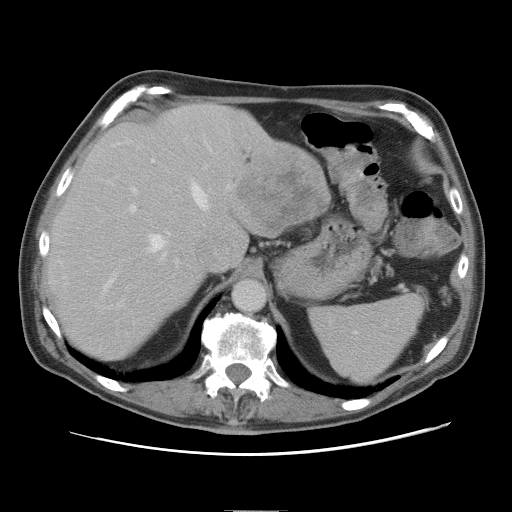
CT image

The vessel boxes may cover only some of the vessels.
<segmentation>
  <liver_tumor>rect(235, 170, 328, 233)</liver_tumor>
  <hepatic_vessel>rect(228, 185, 230, 188); rect(133, 189, 136, 192); rect(192, 185, 207, 207); rect(152, 160, 154, 161); rect(208, 146, 210, 149); rect(118, 303, 121, 305); rect(109, 182, 110, 183); rect(131, 205, 136, 212); rect(105, 280, 111, 290); rect(151, 235, 165, 251); rect(176, 259, 179, 264)</hepatic_vessel>
</segmentation>